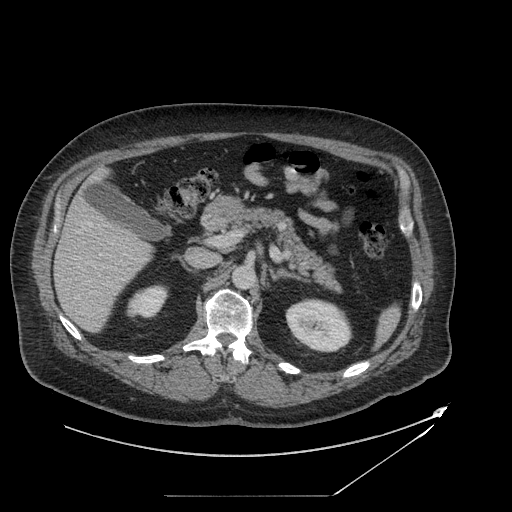 Abdomen | 512x512 | CT image

pancreas:
  - (left=228, top=208, right=340, bottom=292)